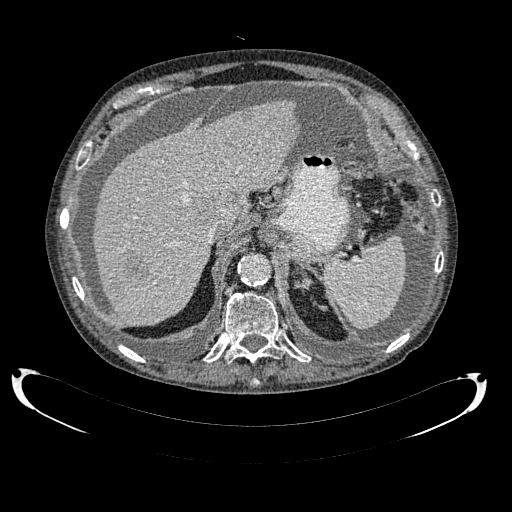
Computed tomography. Liver lesion at bbox=[124, 253, 146, 277]; bbox=[196, 199, 214, 222]; bbox=[110, 284, 123, 300]; bbox=[284, 124, 295, 137].
Liver at bbox=[94, 99, 297, 324].